MRI slice | Hippocampus | 36x47 | Slice index 33
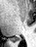

Posterior hippocampus — 12:37:16:41.